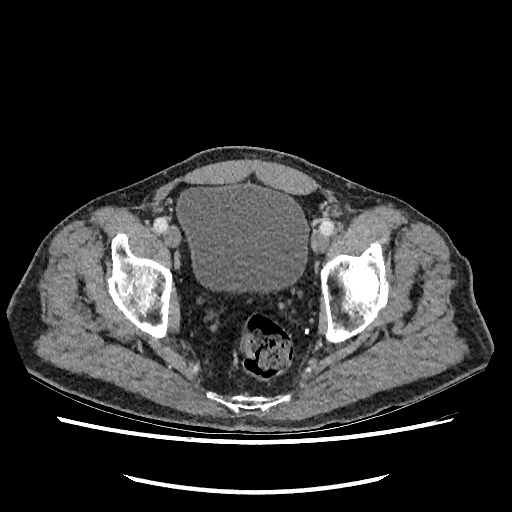 CT slice, Lower abdomen
Urinary bladder: (176, 182, 308, 291).